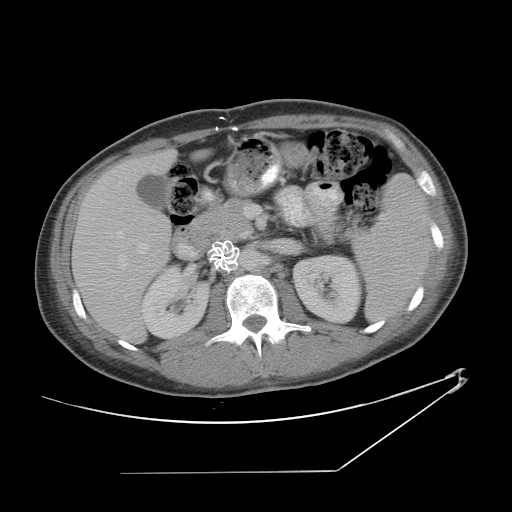
Liver. 512x512 px. CT. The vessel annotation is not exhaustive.
6 hepatic vessel regions appear at {"x1": 119, "y1": 255, "x2": 125, "y2": 262}, {"x1": 140, "y1": 244, "x2": 147, "y2": 253}, {"x1": 118, "y1": 182, "x2": 121, "y2": 185}, {"x1": 125, "y1": 296, "x2": 127, "y2": 298}, {"x1": 117, "y1": 231, "x2": 123, "y2": 238}, {"x1": 149, "y1": 165, "x2": 155, "y2": 170}.